Abdomen | CT slice 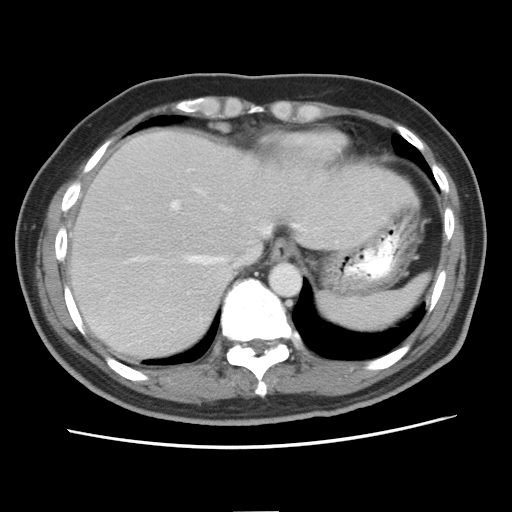

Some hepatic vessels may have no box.
hepatic_vessel:
  - region(261, 225, 270, 233)
  - region(187, 169, 190, 171)
  - region(171, 201, 178, 209)
  - region(188, 256, 225, 264)